240x240.
FLAIR MR.
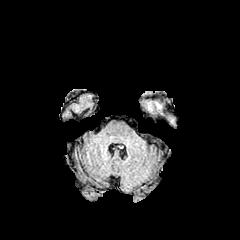
T1-weighted MR.
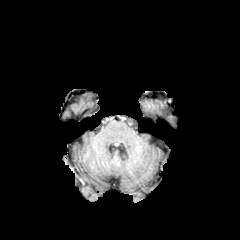
Post-contrast T1-weighted MR.
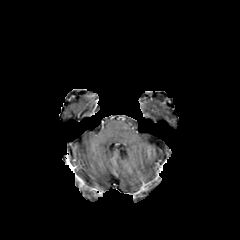
T2-weighted magnetic resonance.
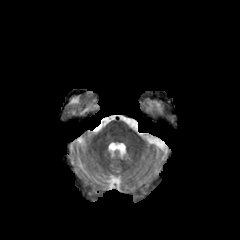
• edema: bbox=[147, 101, 161, 111]